Head
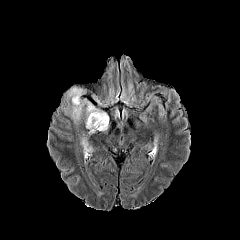
FLAIR MRI.
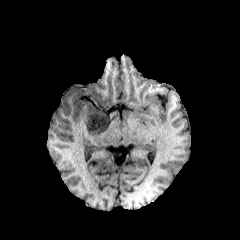
T1-weighted magnetic resonance.
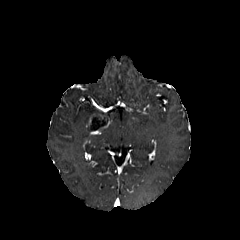
Post-contrast T1-weighted magnetic resonance.
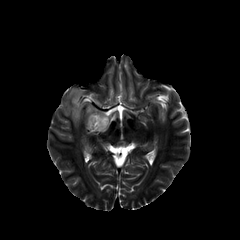
T2-weighted MRI of the same slice.
The non-enhancing tumor core is located at 87, 110, 109, 133. 4 edema regions appear at 85, 141, 92, 153; 109, 87, 120, 97; 65, 88, 97, 127; 80, 133, 89, 144. The enhancing tumor appears at 90, 129, 101, 136.